Slice 19/36, MRI 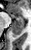 The posterior hippocampus lies within bbox(10, 19, 23, 37). The anterior hippocampus appears at bbox(9, 12, 22, 18).